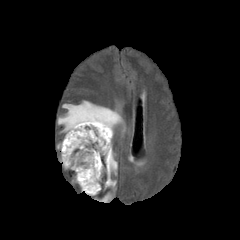
FLAIR MR.
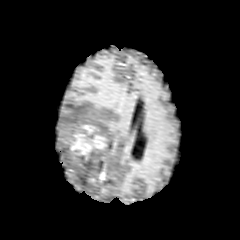
T1-weighted magnetic resonance of the same slice.
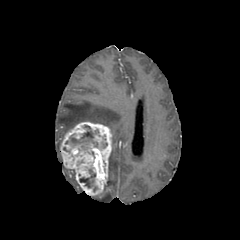
Post-contrast T1-weighted MR image.
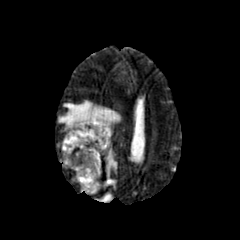
T2-weighted MR image.
Brain
Non-enhancing tumor core at (70,126,98,146), (80,169,95,192).
Edema at (96,193,112,202), (105,152,117,188), (58,101,122,134).
Enhancing tumor at (59,121,113,195).